CT slice. Image width 438 mm.
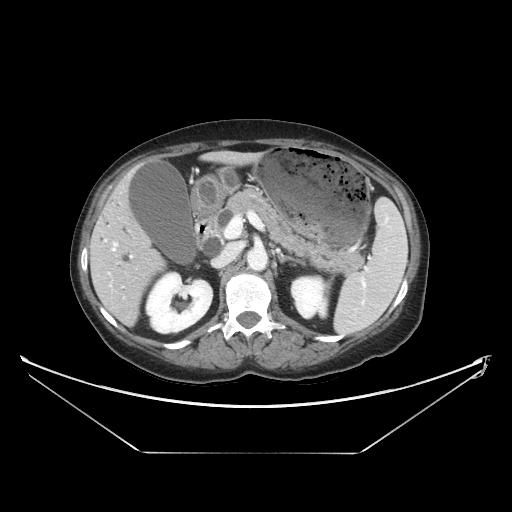
Segmented structures:
* pancreas: rect(215, 189, 363, 273)